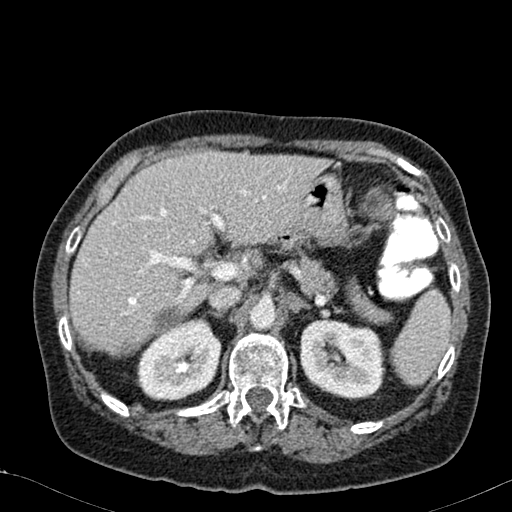

Image size 512x512, CT slice
- kidney: {"x1": 300, "y1": 320, "x2": 383, "y2": 397}, {"x1": 138, "y1": 319, "x2": 220, "y2": 399}
- liver: {"x1": 71, "y1": 154, "x2": 331, "y2": 351}
- focal liver lesion: {"x1": 152, "y1": 306, "x2": 179, "y2": 332}